CT image

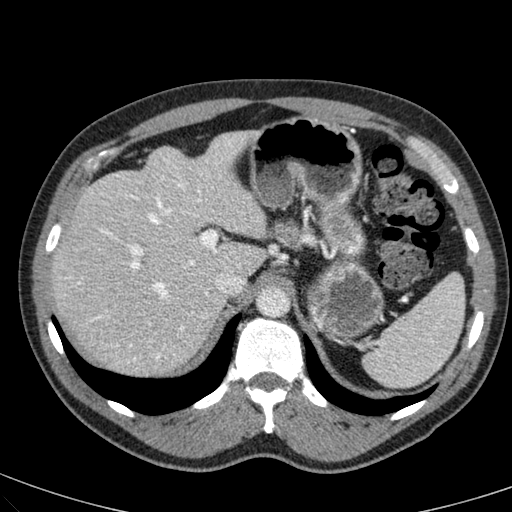
The liver is bounded by 51,137,263,375.